CT; Slice 469 of 654; Image size 512x512
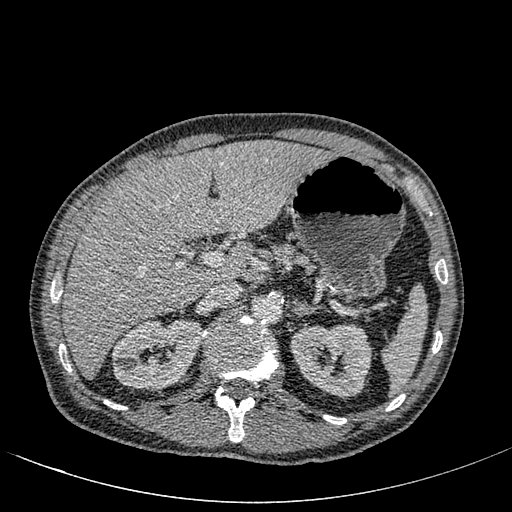
Hepatic lesion: bounding box region(156, 171, 164, 178).
Liver: bounding box region(62, 140, 330, 377).
Kidney: bounding box region(291, 324, 370, 396); region(112, 319, 203, 389).